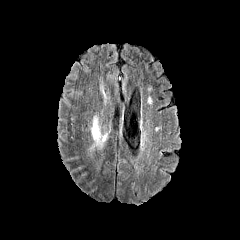
FLAIR MR.
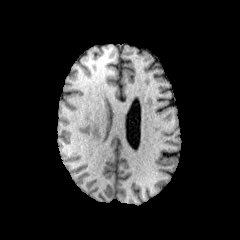
T1-weighted MR of the same slice.
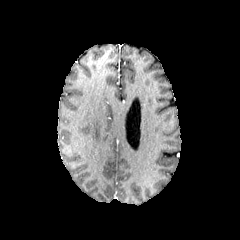
Post-contrast T1-weighted MR image.
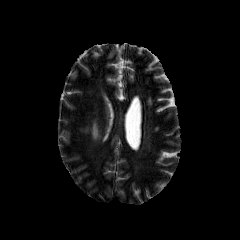
Same slice, T2-weighted MR image.
240x240.
Findings:
- edema: {"x1": 92, "y1": 116, "x2": 101, "y2": 139}